Slice 61 of 260, Computed tomography 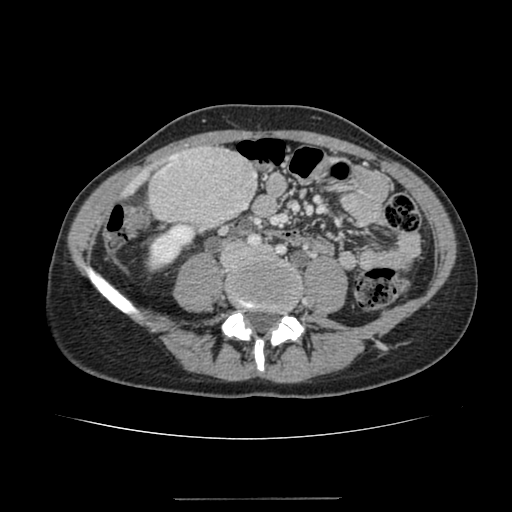

The liver lesion is at <box>149,146,255,228</box>. The liver is at <box>123,168,149,196</box>. The kidney is located at <box>152,225,192,262</box>.